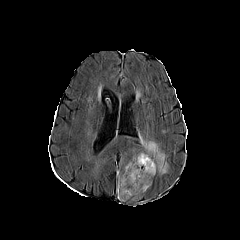
FLAIR MR.
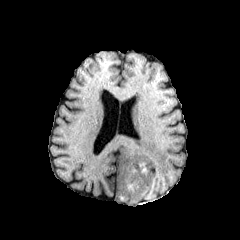
Same slice, T1-weighted MRI.
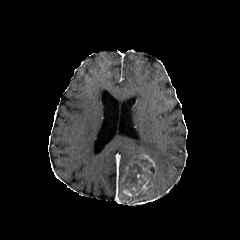
Same slice, post-contrast T1-weighted MRI.
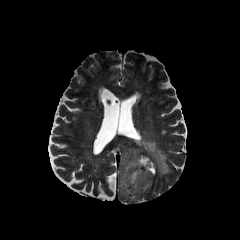
T2-weighted MRI.
240x240 px | Head
The edema lies within 138:132:168:175. 2 non-enhancing tumor core regions appear at 137:158:154:174, 121:165:151:189. The enhancing tumor is at 118:155:156:196.